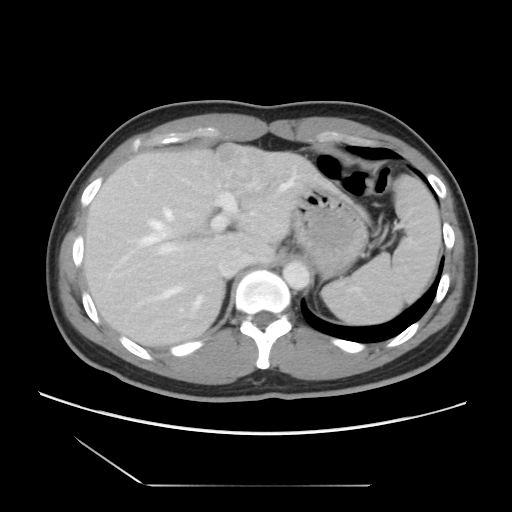 Image size 512x512, Computed tomography

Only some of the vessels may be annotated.
The liver tumor is at box(218, 143, 271, 198). 12 hepatic vessel regions are bounded by box(215, 192, 236, 212); box(179, 308, 183, 312); box(166, 211, 171, 218); box(142, 236, 159, 243); box(152, 222, 161, 229); box(250, 211, 255, 215); box(165, 289, 178, 295); box(196, 301, 199, 303); box(282, 182, 291, 187); box(162, 233, 165, 236); box(212, 216, 226, 228); box(161, 242, 183, 254).